FLAIR MRI.
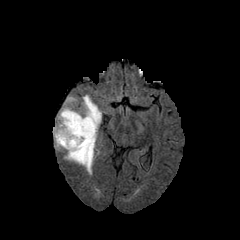
T1-weighted MR.
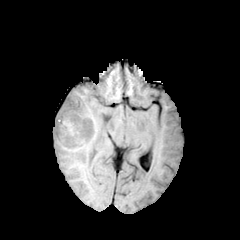
Post-contrast T1-weighted magnetic resonance.
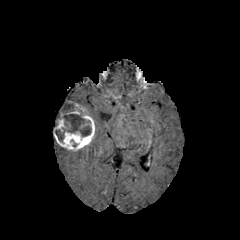
T2-weighted MR image.
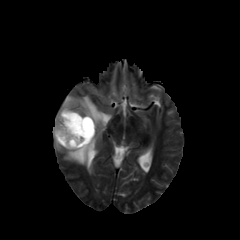
240x240
<segmentation>
  <non-enhancing_tumor_core>(55, 103, 91, 143)</non-enhancing_tumor_core>
  <edema>(54, 94, 103, 175), (55, 102, 66, 121)</edema>
  <enhancing_tumor>(53, 100, 94, 151)</enhancing_tumor>
</segmentation>